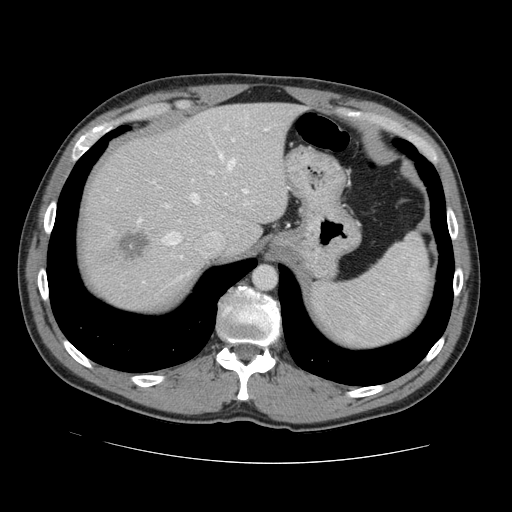

CT scan slice. Image size 512x512. Liver.

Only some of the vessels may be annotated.
<segmentation partial="true">
  <liver_tumor>l=116, t=228, r=150, b=259</liver_tumor>
  <hepatic_vessel shown="15" total="20">l=208, t=170, r=212, b=173; l=224, t=125, r=227, b=129; l=218, t=152, r=222, b=158; l=242, t=189, r=247, b=193; l=207, t=127, r=214, b=144; l=243, t=200, r=248, b=204; l=162, t=232, r=180, b=245; l=226, t=159, r=234, b=171; l=136, t=219, r=140, b=225; l=108, t=229, r=114, b=237; l=190, t=193, r=198, b=203; l=244, t=115, r=247, b=125; l=164, t=204, r=168, b=207; l=149, t=180, r=158, b=188; l=170, t=253, r=182, b=258</hepatic_vessel>
</segmentation>